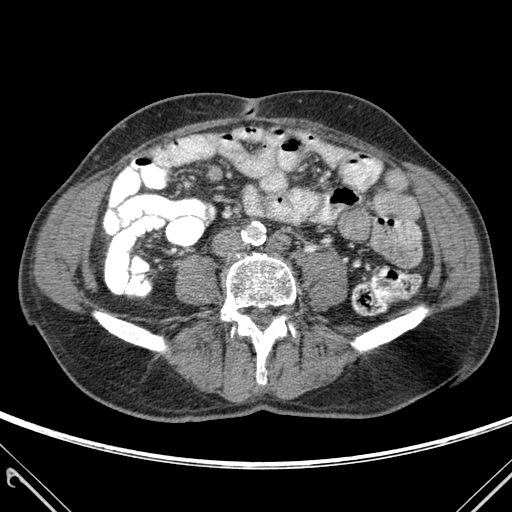 CT scan slice. Image size 512x512.
3 bone regions appear at region(221, 253, 295, 384); region(352, 307, 426, 350); region(94, 312, 165, 350).